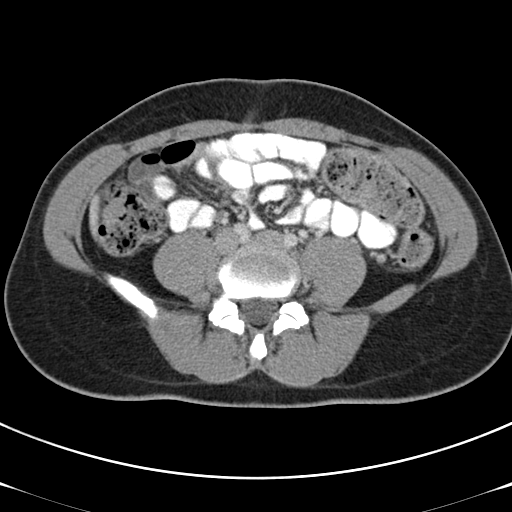
CT scan slice.

{
  "colon_tumor": [
    "left=410, top=233, right=433, bottom=267"
  ]
}